CT. Slice index 24. Liver. 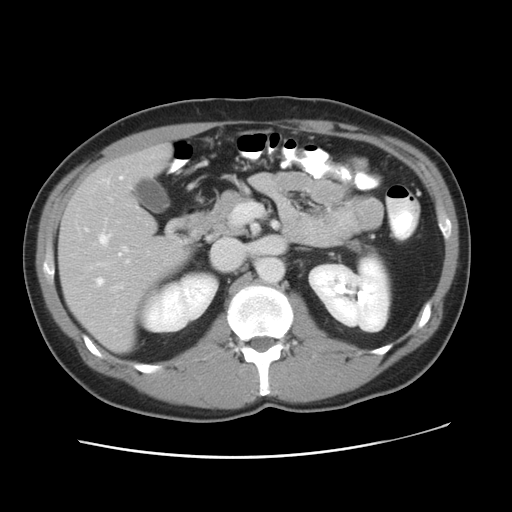

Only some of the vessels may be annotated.
Segmented structures:
* hepatic vessel: 119, 176, 122, 178; 125, 259, 129, 263; 95, 277, 104, 287; 118, 246, 129, 256; 104, 178, 109, 181; 98, 229, 111, 247; 111, 284, 122, 290